FLAIR MR image.
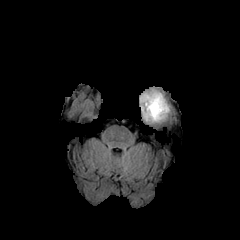
T1-weighted MR image.
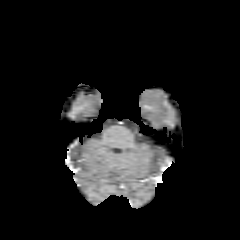
Post-contrast T1-weighted magnetic resonance.
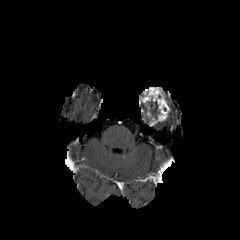
T2-weighted MR image.
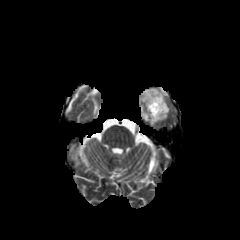
240x240
enhancing_tumor:
  - bbox=[139, 89, 170, 125]
non-enhancing_tumor_core:
  - bbox=[141, 101, 159, 118]